FLAIR magnetic resonance.
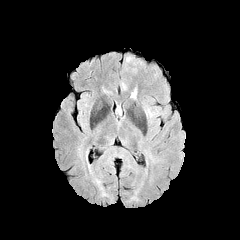
T1-weighted MRI.
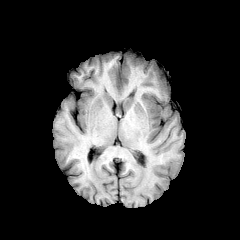
Post-contrast T1-weighted MR.
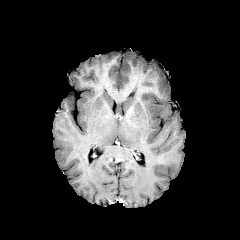
T2-weighted MR image.
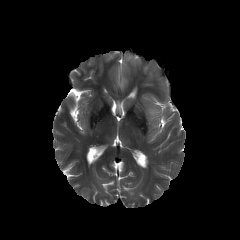
- edema: (145, 108, 158, 119)